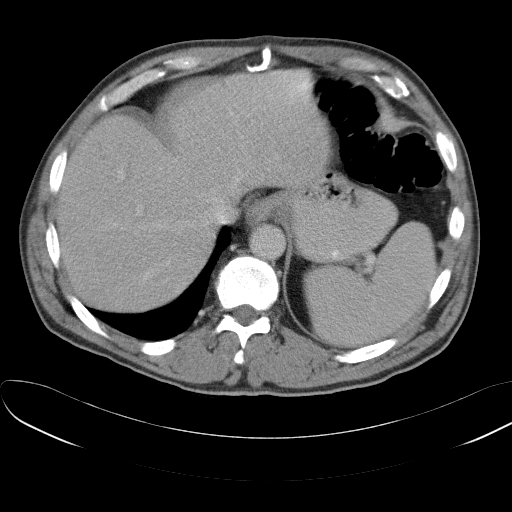
Computed tomography
Spleen at (306,224,436,346).